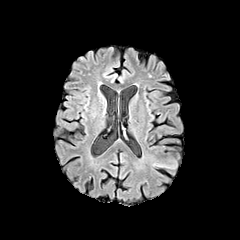
FLAIR MR image.
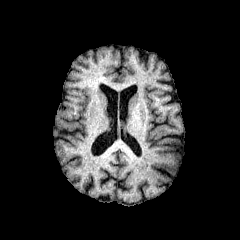
T1-weighted magnetic resonance.
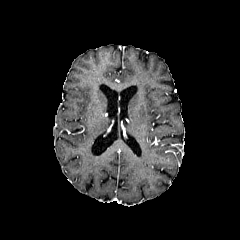
Post-contrast T1-weighted MR image.
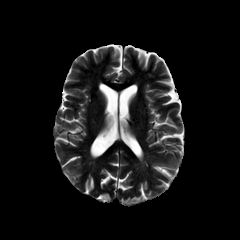
T2-weighted MRI.
Head.
<segmentation>
  <edema>(146, 154, 177, 176)</edema>
</segmentation>